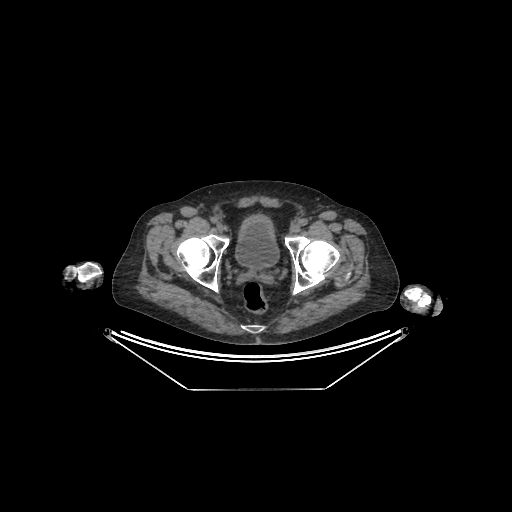
Pelvis. CT image. <segmentation>
  <urinary_bladder>box=[235, 212, 279, 272]</urinary_bladder>
</segmentation>